Image width 240 mm; Slice index 111
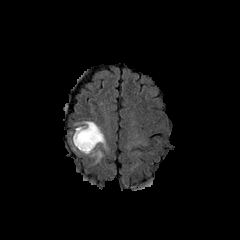
FLAIR MR.
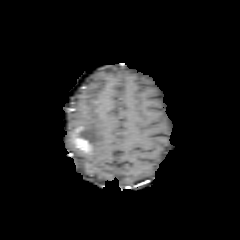
T1-weighted magnetic resonance.
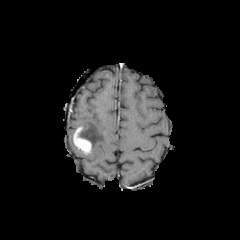
Post-contrast T1-weighted magnetic resonance.
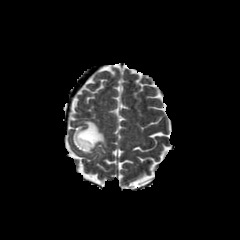
Same slice, T2-weighted magnetic resonance.
2 edema regions are bounded by <box>92,150,102,160</box>, <box>82,121,106,153</box>. The non-enhancing tumor core lies within <box>80,128,96,147</box>. The enhancing tumor is located at <box>73,126,91,154</box>.